FLAIR MR image.
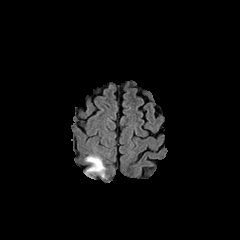
T1-weighted MR.
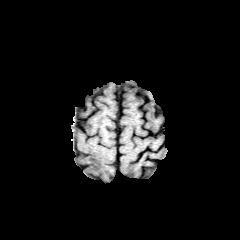
Post-contrast T1-weighted MRI.
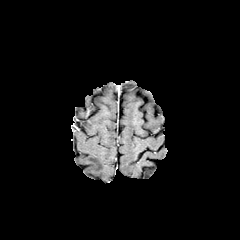
T2-weighted MRI.
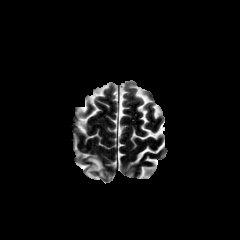
edema:
  - left=84, top=153, right=107, bottom=178